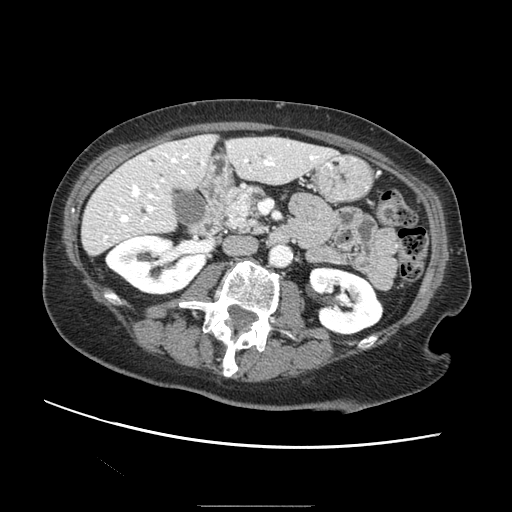 Computed tomography; Abdomen; Image size 512x512
* pancreatic tumor: 231, 191, 250, 216
* pancreas: 224, 186, 266, 234